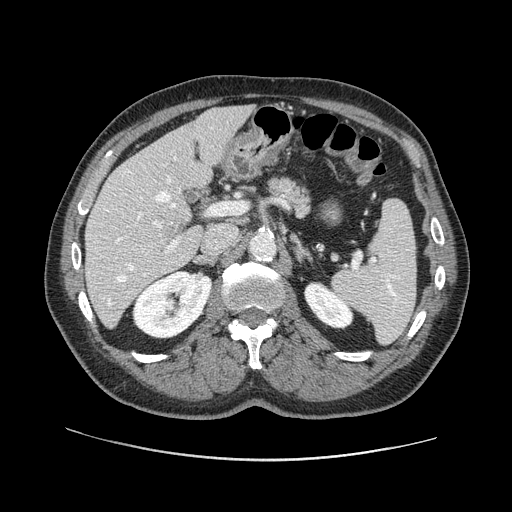

Computed tomography
The pancreas is located at 264 173 314 219.